Abdomen; Computed tomography; Image width 470 mm
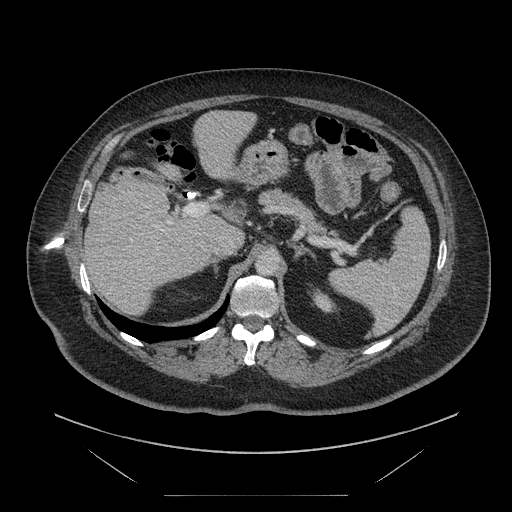 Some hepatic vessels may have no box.
Annotated regions:
- hepatic vessel: [183,203,207,217], [166,220,172,223]